CT slice | Image size 512x512

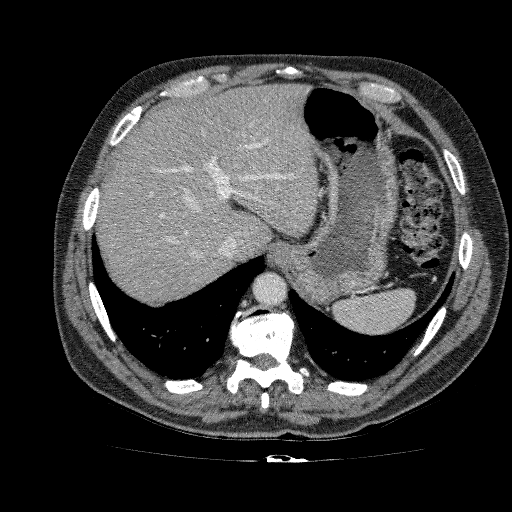 Segmented structures:
- liver: <box>97,83,318,306</box>